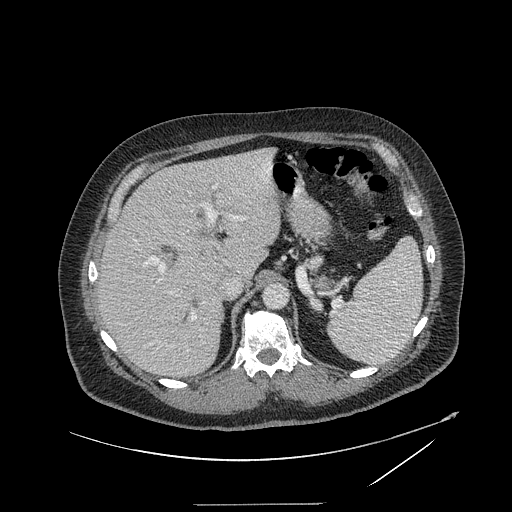

512x512 px; CT slice
The pancreas is located at (x1=317, y1=276, x2=333, y2=286).